CT scan slice, Abdomen 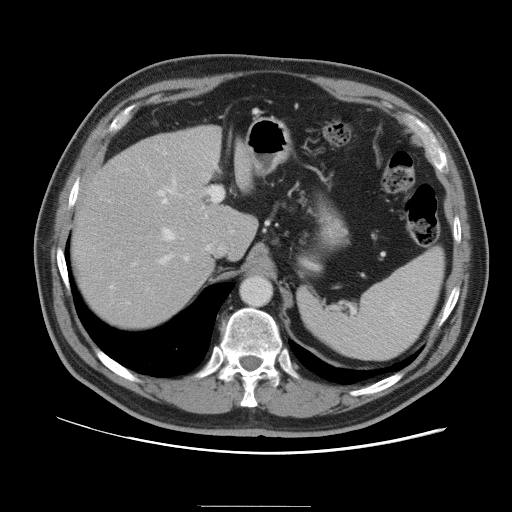 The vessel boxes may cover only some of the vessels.
Hepatic vessel: [x1=231, y1=231, x2=233, y2=232], [x1=133, y1=262, x2=136, y2=265], [x1=158, y1=254, x2=171, y2=264], [x1=181, y1=238, x2=182, y2=239], [x1=184, y1=256, x2=188, y2=260], [x1=200, y1=207, x2=204, y2=210], [x1=203, y1=173, x2=209, y2=178], [x1=178, y1=194, x2=181, y2=197], [x1=206, y1=245, x2=208, y2=248], [x1=163, y1=151, x2=166, y2=154], [x1=162, y1=228, x2=175, y2=240], [x1=204, y1=211, x2=207, y2=217], [x1=109, y1=285, x2=114, y2=288], [x1=158, y1=179, x2=175, y2=204], [x1=126, y1=302, x2=129, y2=303].